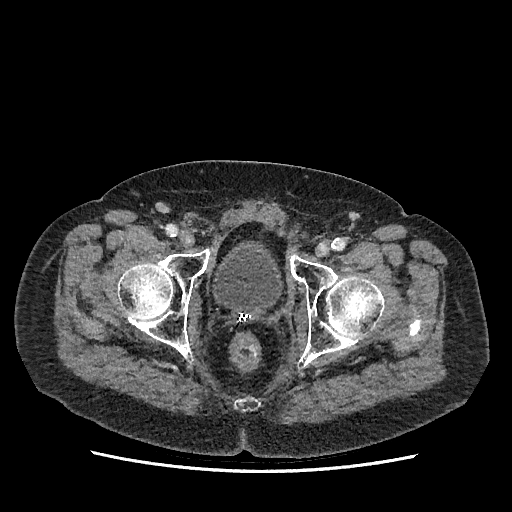 CT scan slice; Pelvis
The urinary bladder lies within [x1=214, y1=246, x2=279, y2=311].